Head.
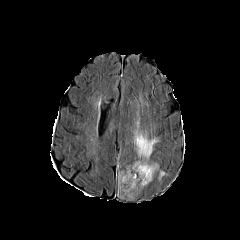
FLAIR MRI.
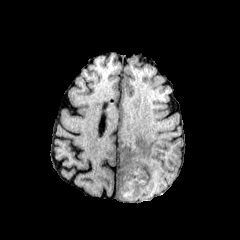
T1-weighted MR.
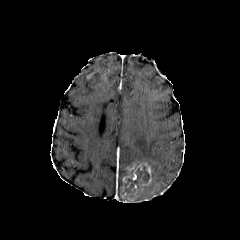
Post-contrast T1-weighted MR of the same slice.
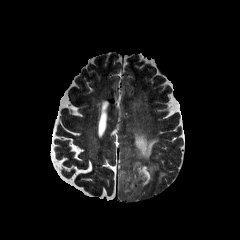
T2-weighted MR image.
<segmentation>
  <enhancing_tumor>[x1=119, y1=161, x2=153, y2=201]</enhancing_tumor>
  <non-enhancing_tumor_core>[x1=123, y1=166, x2=149, y2=194]</non-enhancing_tumor_core>
  <edema>[x1=133, y1=117, x2=167, y2=181]</edema>
</segmentation>